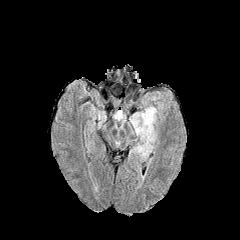
FLAIR MR image.
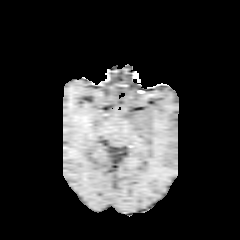
T1-weighted magnetic resonance of the same slice.
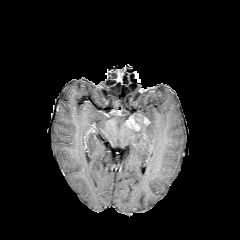
Post-contrast T1-weighted MR.
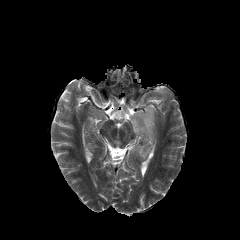
Same slice, T2-weighted MR image.
Head
enhancing_tumor:
  - rect(127, 112, 150, 137)
edema:
  - rect(149, 92, 162, 100)
  - rect(112, 110, 126, 130)
  - rect(129, 101, 163, 162)